Slice index 5. CT scan slice.

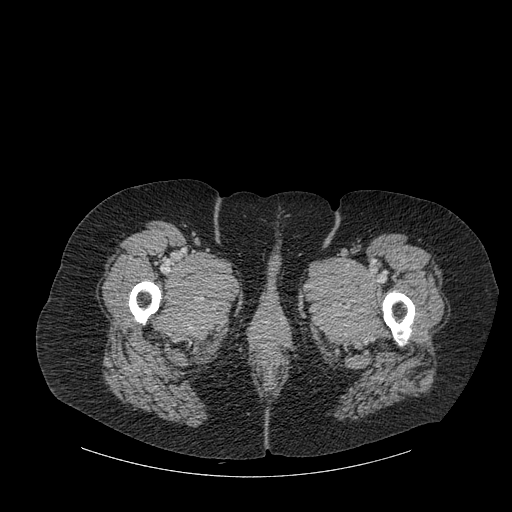 Bone: bounding box (383, 292, 414, 345), (129, 281, 160, 324).